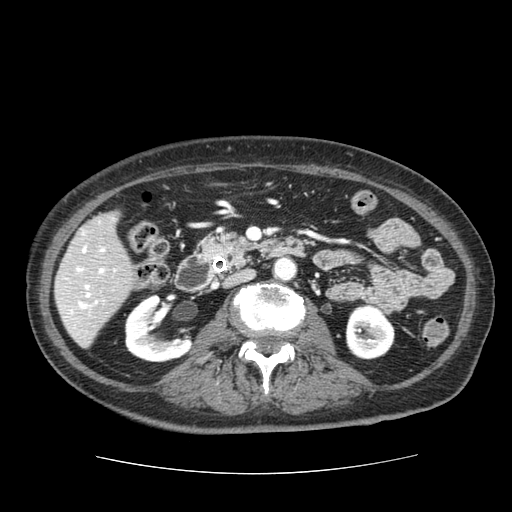 CT | Abdomen
Findings:
* pancreas: <box>197,234,251,267</box>